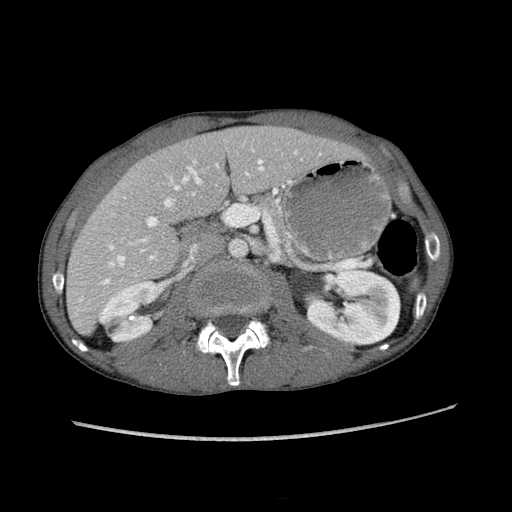 Abdomen. CT image. liver:
  - box=[66, 124, 361, 331]
kidney:
  - box=[308, 267, 398, 343]
  - box=[114, 316, 151, 340]
  - box=[99, 283, 156, 321]